Field of view 240 mm wide, 1.00 mm slice spacing; Brain
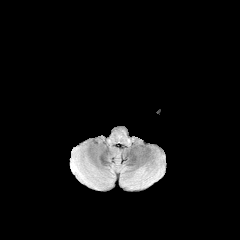
FLAIR MR.
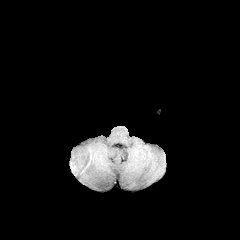
T1-weighted MRI.
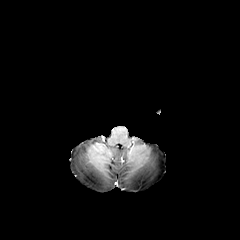
Post-contrast T1-weighted magnetic resonance.
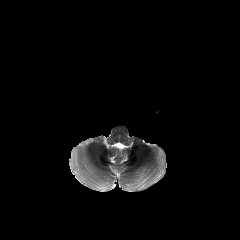
T2-weighted magnetic resonance of the same slice.
Segmented structures:
* edema: region(73, 151, 107, 189); region(135, 175, 150, 186)